512x512 px. CT. Liver.

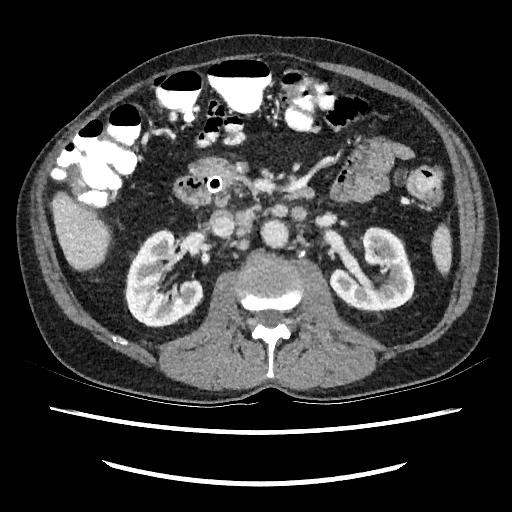
<segmentation>
  <liver>x1=53 y1=194 x2=109 y2=269</liver>
  <kidney>x1=126 y1=231 x2=201 y2=325, x1=331 y1=228 x2=413 y2=309</kidney>
</segmentation>